CT scan slice, 512x512

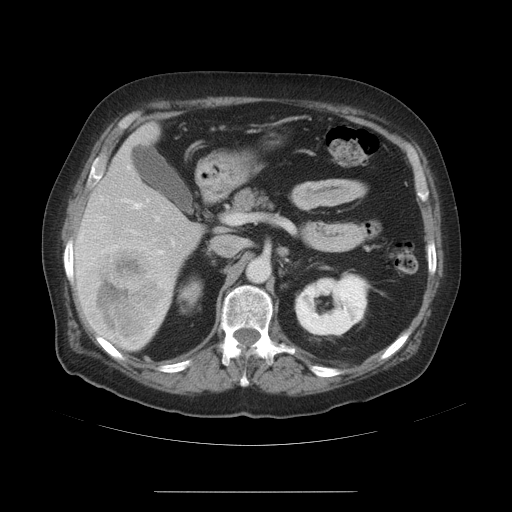
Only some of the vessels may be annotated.
Liver tumor — [79, 244, 172, 350].
Hepatic vessel — [79, 232, 83, 241], [155, 216, 159, 221], [101, 216, 103, 217], [146, 199, 149, 201], [83, 245, 86, 247], [101, 196, 102, 198], [153, 238, 155, 240], [130, 229, 140, 234], [127, 166, 129, 168], [158, 250, 162, 253], [171, 239, 174, 244], [76, 253, 84, 258], [122, 199, 141, 208].